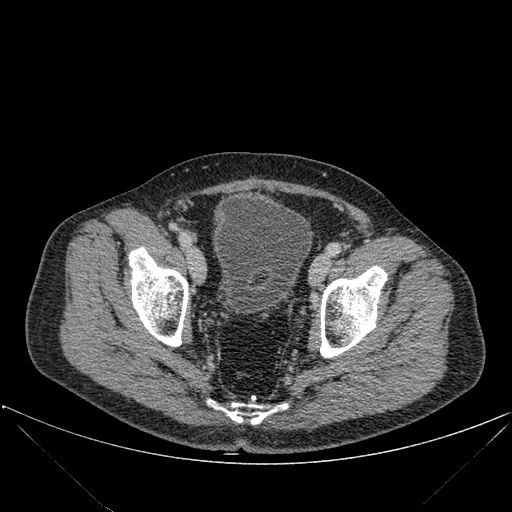

CT | Lower abdomen
Bone — <bbox>129, 247, 188, 346</bbox>, <bbox>207, 400, 287, 424</bbox>, <bbox>320, 266, 386, 357</bbox>.
Urinary bladder — <bbox>212, 197, 312, 314</bbox>.